Slice index 25, Field of view 330x330 mm, Computed tomography, 512x512 px
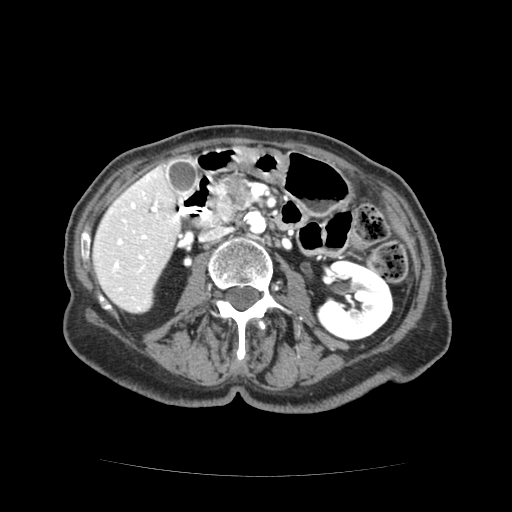
Pancreas: bounding box (211,179,259,216).
Pancreatic tumor: bounding box (220,175,251,203).